CT image, Abdomen 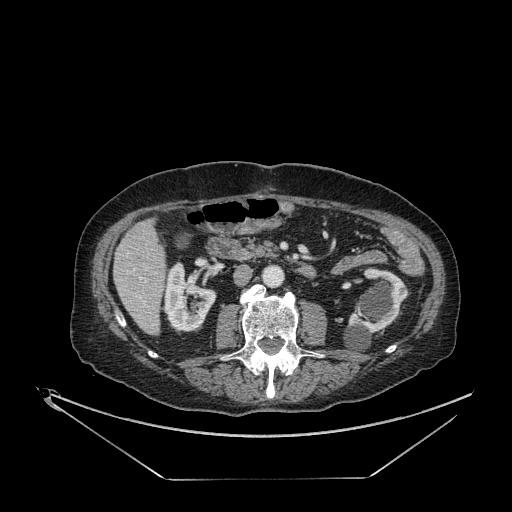 The liver lies within bbox=[113, 219, 165, 334]. 3 kidney regions appear at bbox=[195, 258, 206, 268]; bbox=[164, 263, 215, 330]; bbox=[349, 268, 407, 332].